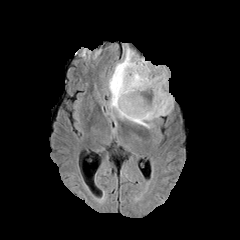
FLAIR MRI.
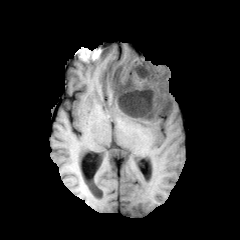
T1-weighted magnetic resonance of the same slice.
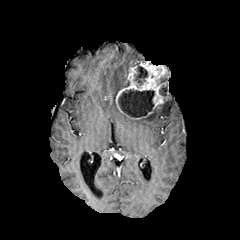
Same slice, post-contrast T1-weighted MR.
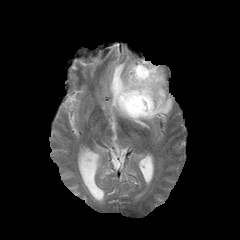
T2-weighted MR image of the same slice.
240x240 px
{"edema": ["117:94:172:128", "106:47:144:111"], "non-enhancing_tumor_core": ["134:62:147:85", "118:90:154:116", "159:85:166:96"], "enhancing_tumor": ["113:60:169:119"]}